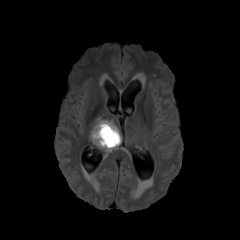
FLAIR magnetic resonance.
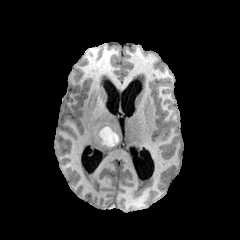
T1-weighted MR.
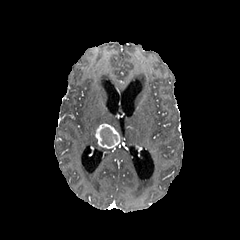
Post-contrast T1-weighted MR image.
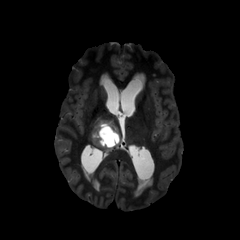
T2-weighted MR image of the same slice.
240x240 px, Head
The non-enhancing tumor core appears at 100, 127, 118, 146. The edema is bounded by 89, 117, 117, 146. The enhancing tumor is at 95, 123, 120, 148.